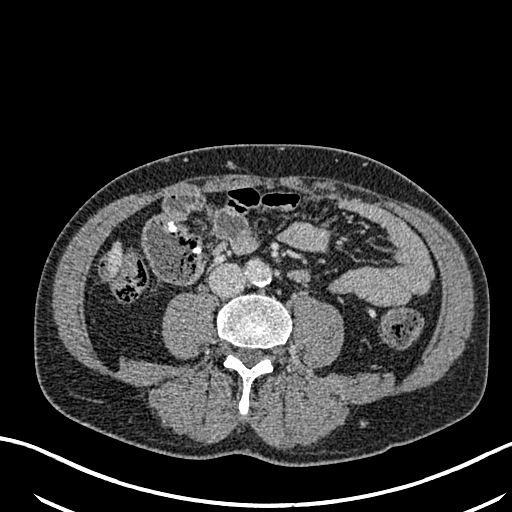
CT scan slice, Image size 512x512

The liver is at region(108, 242, 121, 273).